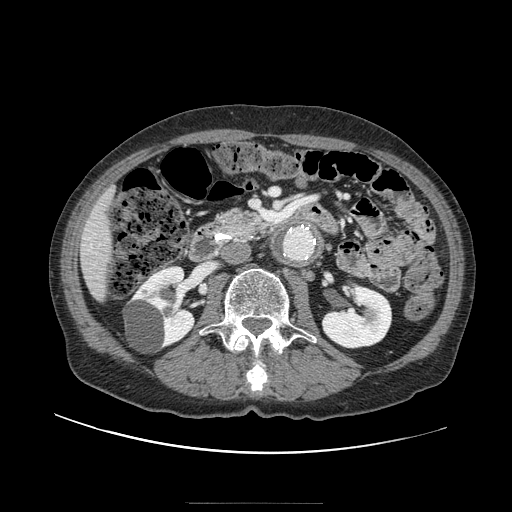
CT image | 512x512
The pancreas is at bbox(214, 209, 268, 241).